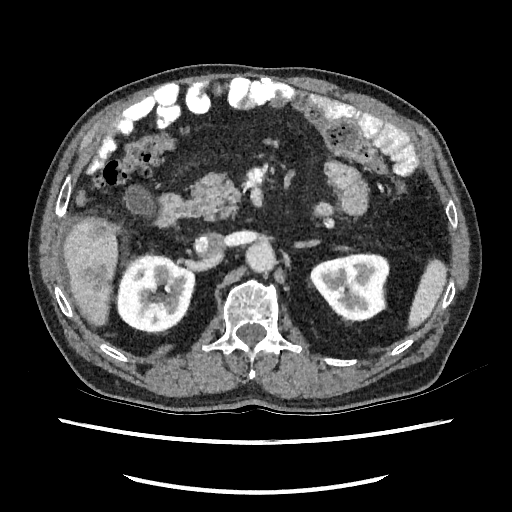
CT image

Liver at box(64, 218, 117, 323).
Liver lesion at box(85, 265, 110, 290); box(89, 218, 115, 238).
Kidney at box(116, 254, 194, 332); box(310, 254, 389, 321).